FLAIR MR image.
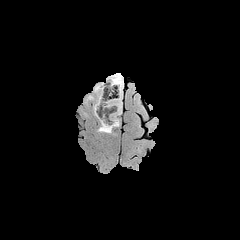
T1-weighted MR.
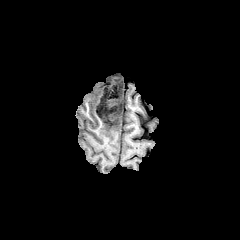
Post-contrast T1-weighted magnetic resonance.
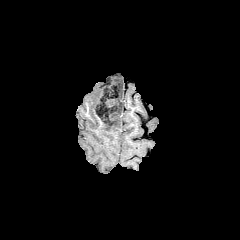
T2-weighted magnetic resonance.
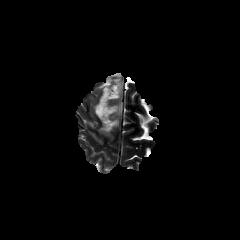
240x240
Edema: {"x1": 85, "y1": 84, "x2": 104, "y2": 114}, {"x1": 100, "y1": 75, "x2": 123, "y2": 133}.
Non-enhancing tumor core: {"x1": 99, "y1": 120, "x2": 116, "y2": 131}, {"x1": 96, "y1": 96, "x2": 109, "y2": 117}.